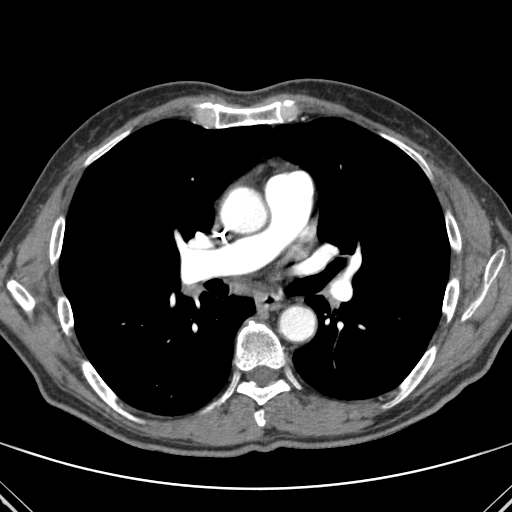
Thorax | CT slice
bone: 442,278,458,321; 287,372,300,388; 82,361,138,420; 461,255,503,320; 446,212,461,251; 203,375,289,412; 394,346,435,402; 198,100,293,128; 58,297,73,334; 49,217,64,264; 382,134,426,166; 235,320,285,372; 7,280,34,313; 254,410,265,426; 85,131,128,164 | lung: 59,117,449,415